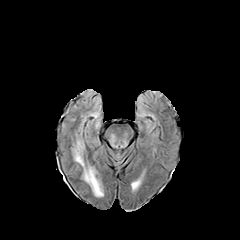
FLAIR MR image.
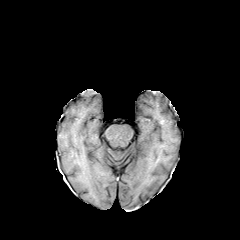
T1-weighted MR.
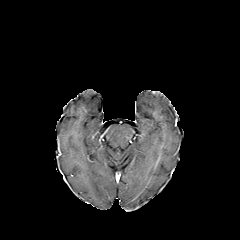
Same slice, post-contrast T1-weighted magnetic resonance.
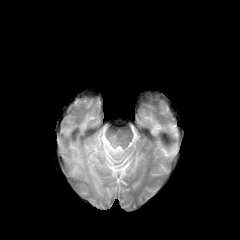
T2-weighted MR image.
Head.
<segmentation>
  <edema>(75, 152, 83, 165), (83, 169, 102, 195)</edema>
</segmentation>